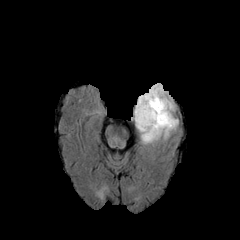
FLAIR MR.
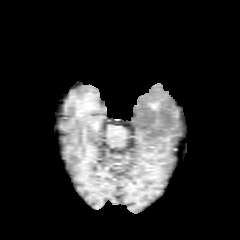
T1-weighted magnetic resonance.
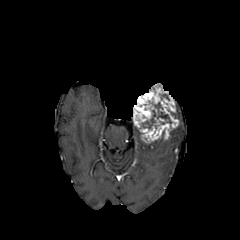
Same slice, post-contrast T1-weighted MRI.
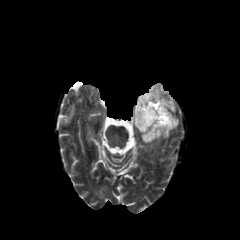
Same slice, T2-weighted MR.
240x240, Brain
Non-enhancing tumor core = x1=141 y1=98 x2=175 y2=129.
Edema = x1=137 y1=128 x2=167 y2=146.
Enhancing tumor = x1=133 y1=85 x2=178 y2=141.